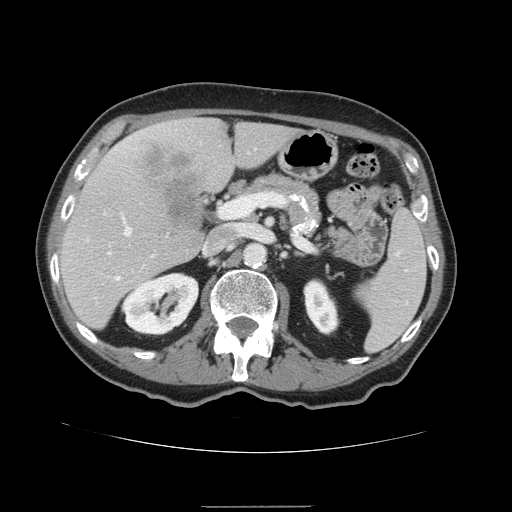
512x512 | CT scan slice

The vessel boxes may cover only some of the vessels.
{
  "liver_tumor": [
    "<bbox>136, 140, 211, 230</bbox>"
  ],
  "hepatic_vessel": [
    "<bbox>204, 240, 224, 253</bbox>",
    "<bbox>123, 217, 125, 221</bbox>",
    "<bbox>125, 226, 131, 235</bbox>",
    "<bbox>116, 276, 119, 279</bbox>",
    "<bbox>219, 195, 254, 235</bbox>"
  ]
}